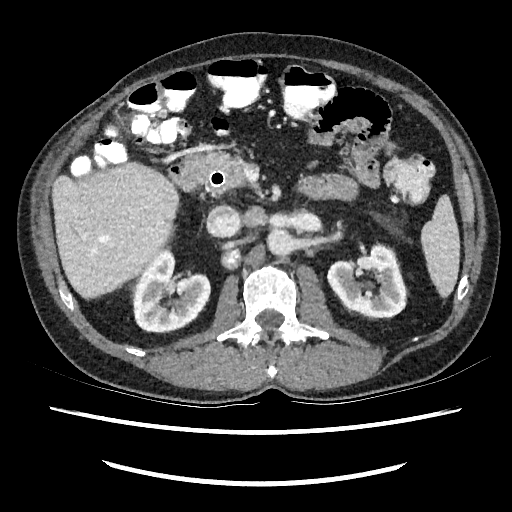
512x512 | CT slice | Abdomen

2 kidney regions are bounded by [134, 251, 209, 331], [328, 246, 405, 316]. The liver is at [53, 163, 178, 297].